CT 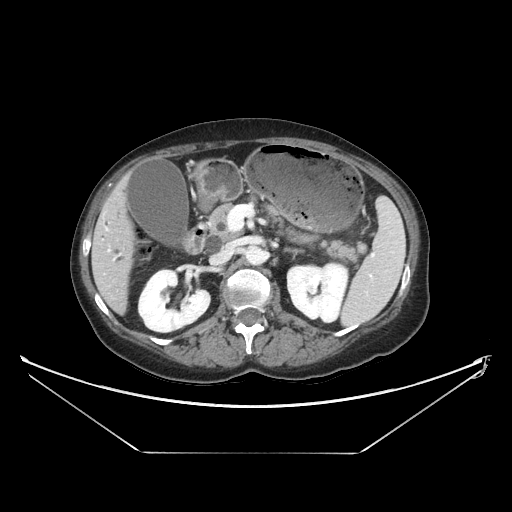 pancreas: [265,208,300,242], [209,204,236,239], [315,241,357,263]